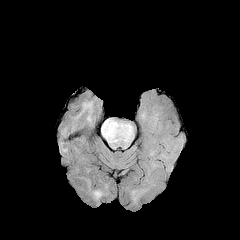
FLAIR MR.
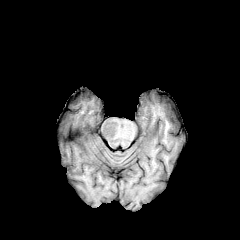
T1-weighted MR of the same slice.
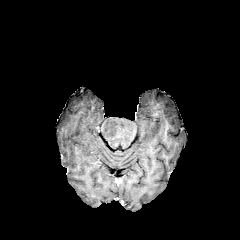
Post-contrast T1-weighted MRI.
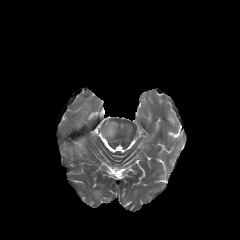
Same slice, T2-weighted MR image.
Edema: (left=78, top=102, right=92, bottom=121).